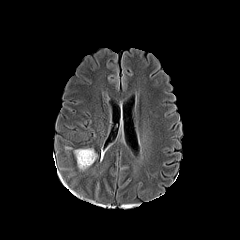
FLAIR MR.
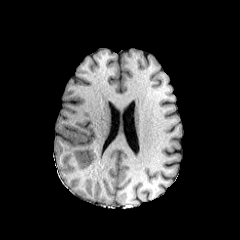
T1-weighted MR of the same slice.
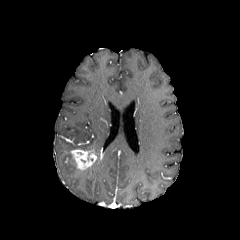
Post-contrast T1-weighted MR.
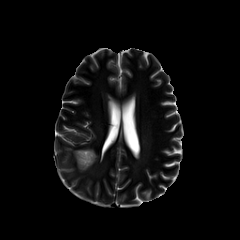
T2-weighted MRI.
Head
The enhancing tumor is at 71 149 97 170.